Field of view 335 mm wide, 1.00 mm slice spacing, CT image

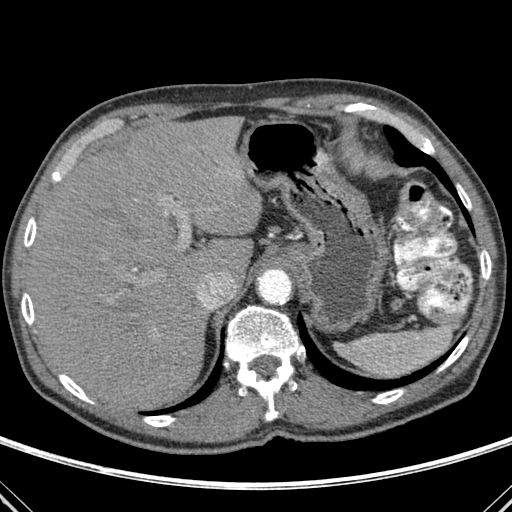
3 lung regions appear at x1=384, y1=126, x2=473, y2=231; x1=298, y1=314, x2=455, y2=389; x1=143, y1=330, x2=223, y2=414. 11 bone regions appear at x1=414, y1=134, x2=434, y2=153; x1=439, y1=336, x2=468, y2=370; x1=226, y1=306, x2=304, y2=420; x1=144, y1=415, x2=174, y2=426; x1=457, y1=184, x2=471, y2=209; x1=59, y1=374, x2=93, y2=403; x1=21, y1=293, x2=34, y2=324; x1=480, y1=250, x2=491, y2=279; x1=24, y1=218, x2=36, y2=246; x1=52, y1=171, x2=60, y2=181; x1=372, y1=389, x2=403, y2=403. The liver appears at x1=27, y1=116, x2=262, y2=410.